Slice 333/771, Liver, CT slice

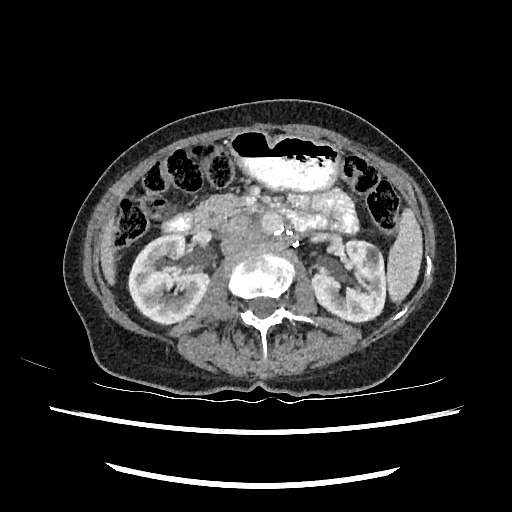 {"liver": ["[x1=101, y1=226, x2=113, y2=281]"], "kidney": ["[x1=129, y1=235, x2=208, y2=323]", "[x1=312, y1=241, x2=385, y2=321]"]}